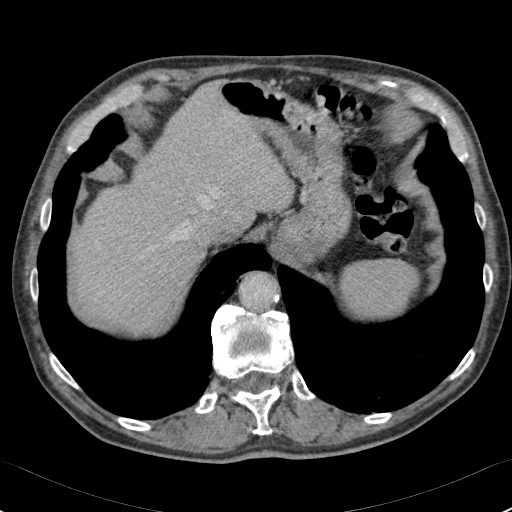

CT scan slice.

Annotated regions:
* liver: (75, 84, 290, 329)